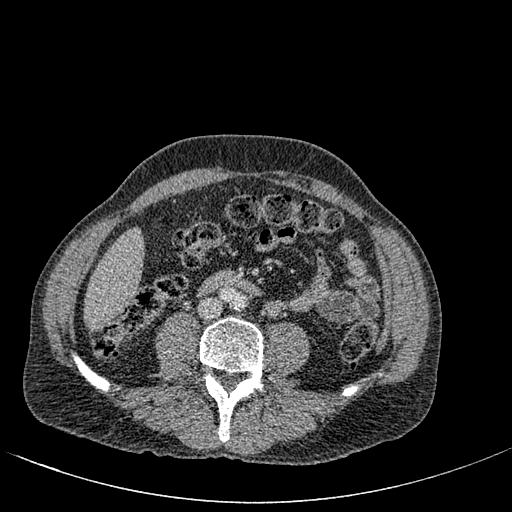

CT image | 512x512
liver:
  - bbox(85, 231, 141, 325)